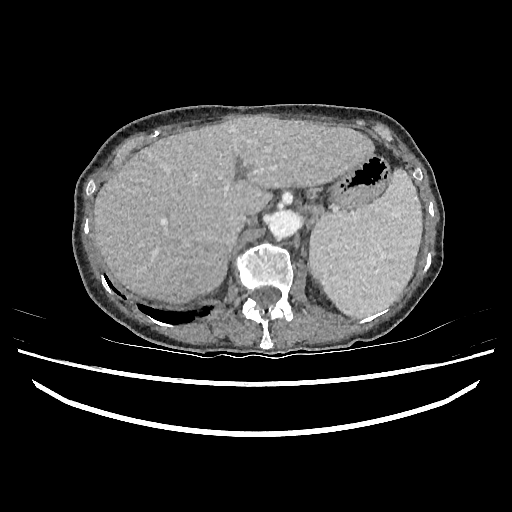
CT image. Annotated regions:
• liver: <box>94,115,372,301</box>